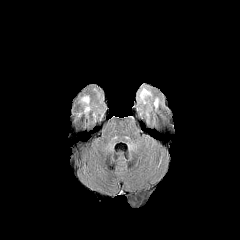
FLAIR magnetic resonance.
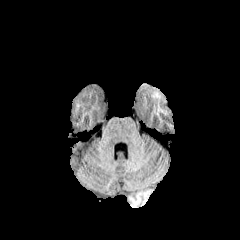
Same slice, T1-weighted MR image.
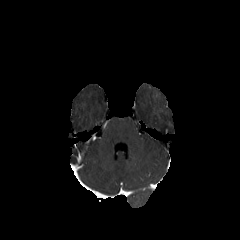
Same slice, post-contrast T1-weighted MR.
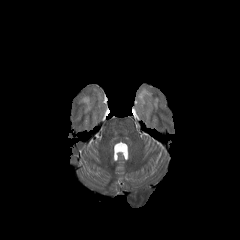
T2-weighted MRI.
Brain.
<segmentation>
  <edema>box(140, 90, 150, 98); box(82, 96, 89, 103)</edema>
</segmentation>